512x512 px. Slice 62 of 97. CT. 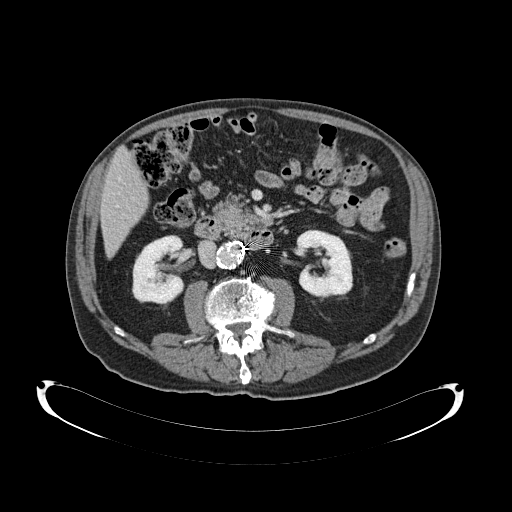
The pancreas is located at (left=211, top=194, right=246, bottom=239).